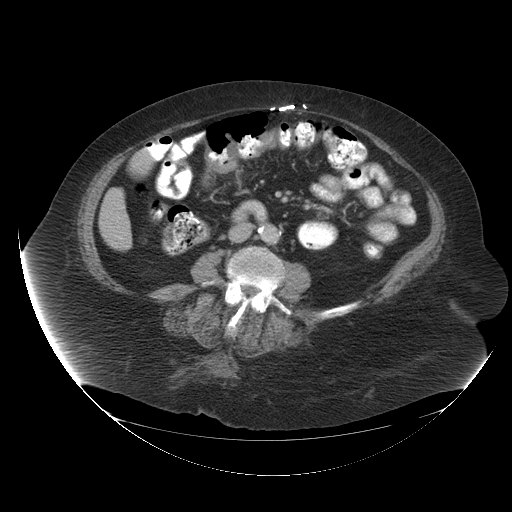
CT scan slice, 512x512 px
{"colon_tumor": ["rect(210, 161, 237, 172)"]}